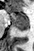
MR | Image size 34x51 | Hippocampus

Posterior hippocampus = (13, 25, 29, 30).
Anterior hippocampus = (6, 10, 8, 11), (9, 11, 29, 24).